MRI slice
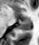

Annotated regions:
- anterior hippocampus: (left=24, top=18, right=30, bottom=20)
- posterior hippocampus: (left=20, top=21, right=31, bottom=30)